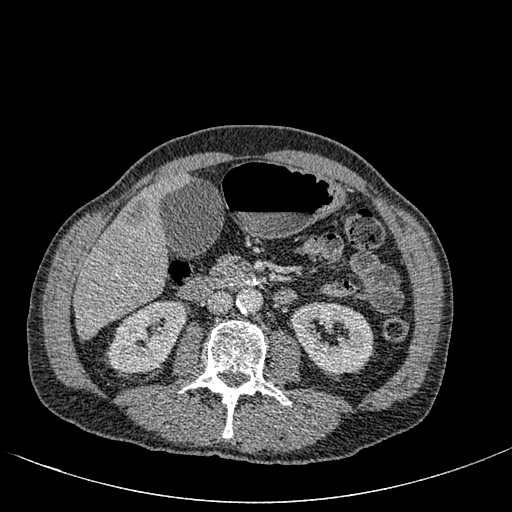

CT scan slice.
Hepatic lesion at 124 199 150 226.
Liver at 74 173 190 338.
Kidney at 108 301 186 372, 292 299 372 374.